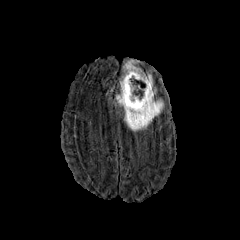
FLAIR magnetic resonance.
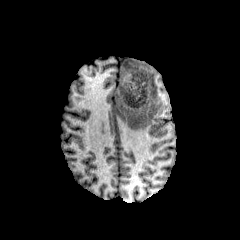
T1-weighted MR.
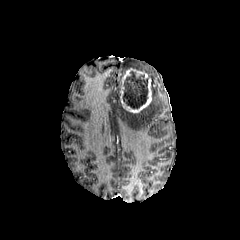
Same slice, post-contrast T1-weighted magnetic resonance.
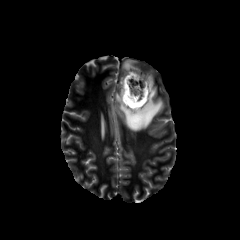
Same slice, T2-weighted magnetic resonance.
2 edema regions appear at (x1=122, y1=99, x2=163, y2=132), (x1=123, y1=60, x2=140, y2=70). The enhancing tumor lies within (x1=119, y1=68, x2=152, y2=113). The non-enhancing tumor core is bounded by (x1=122, y1=71, x2=147, y2=109).